Pelvis. Slice 162 of 811. CT image.

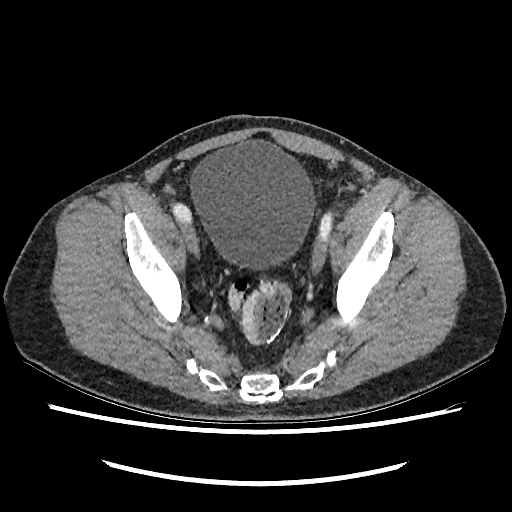
{
  "urinary_bladder": [
    "rect(189, 138, 314, 270)"
  ]
}